CT image | 512x512
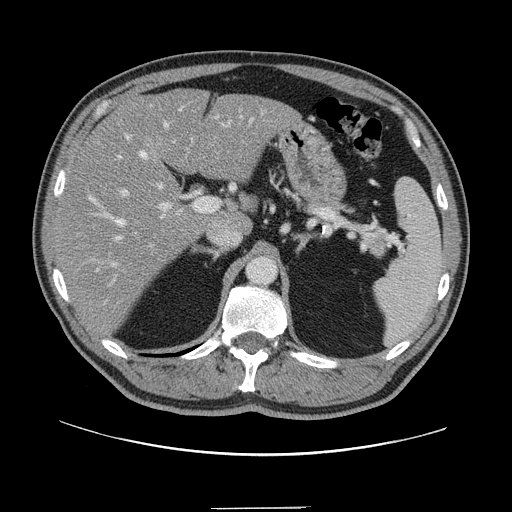
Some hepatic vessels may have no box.
{
  "partial": true,
  "hepatic_vessel": {
    "n_total": 19,
    "boxes": [
      "bbox=[116, 237, 121, 239]",
      "bbox=[164, 123, 167, 127]",
      "bbox=[159, 184, 162, 188]",
      "bbox=[90, 197, 97, 204]",
      "bbox=[122, 190, 128, 196]",
      "bbox=[140, 152, 146, 158]",
      "bbox=[161, 215, 164, 218]",
      "bbox=[192, 192, 219, 213]",
      "bbox=[118, 155, 121, 158]",
      "bbox=[240, 115, 242, 118]",
      "bbox=[222, 122, 229, 126]",
      "bbox=[113, 263, 118, 266]",
      "bbox=[99, 210, 125, 225]",
      "bbox=[161, 204, 170, 210]",
      "bbox=[126, 135, 130, 139]"
    ]
  }
}